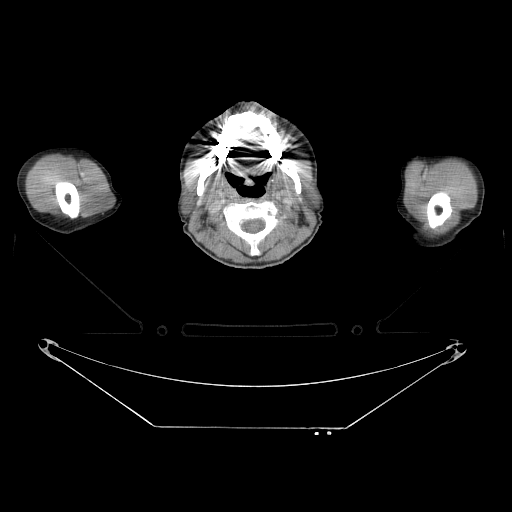

Image size 512x512, CT scan slice
{"bone": ["l=56, t=181, r=79, b=217", "l=278, t=159, r=302, b=193", "l=427, t=191, r=451, b=228", "l=190, t=111, r=285, b=195", "l=224, t=201, r=280, b=254"]}